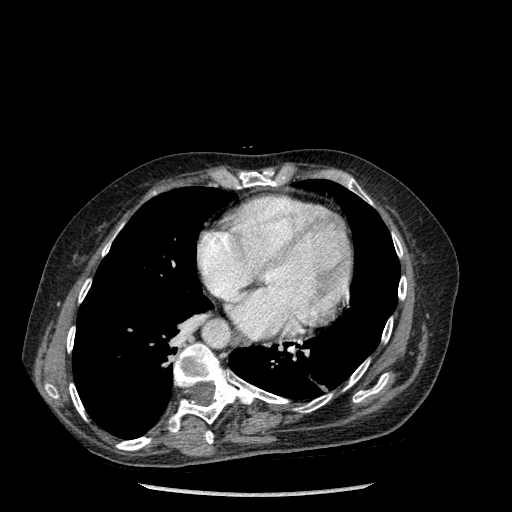 CT slice; Chest

2 lung regions are located at (x1=229, y1=180, x2=400, y2=399), (x1=72, y1=186, x2=235, y2=439). The most prominent 15 bone regions (of 16) are bounded by (x1=67, y1=327, x2=75, y2=352), (x1=295, y1=394, x2=332, y2=412), (x1=45, y1=383, x2=58, y2=398), (x1=382, y1=317, x2=392, y2=343), (x1=398, y1=276, x2=406, y2=299), (x1=344, y1=359, x2=369, y2=390), (x1=69, y1=383, x2=86, y2=420), (x1=168, y1=343, x2=288, y2=432), (x1=346, y1=178, x2=372, y2=204), (x1=233, y1=170, x2=283, y2=188), (x1=353, y1=373, x2=389, y2=402), (x1=116, y1=437, x2=151, y2=450), (x1=78, y1=279, x2=91, y2=302), (x1=102, y1=225, x2=121, y2=256), (x1=392, y1=232, x2=402, y2=257).